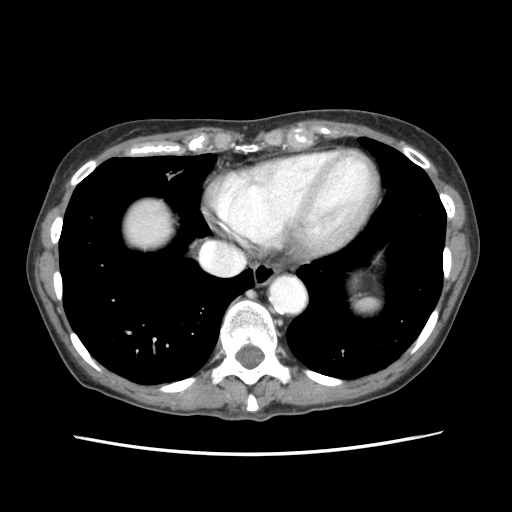

CT scan slice

The spleen lies within [351, 299, 385, 322].